Head. Field of view 240x240 mm. Slice 52/155. 240x240.
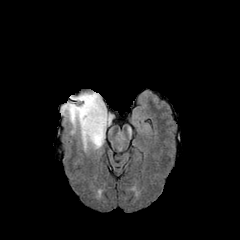
FLAIR MR.
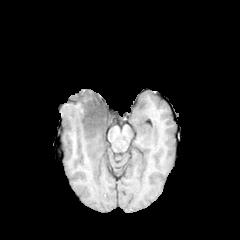
Same slice, T1-weighted magnetic resonance.
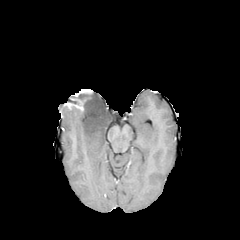
Post-contrast T1-weighted magnetic resonance.
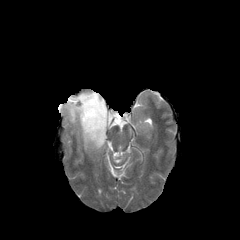
Same slice, T2-weighted MR image.
- edema: box(78, 92, 105, 107); box(60, 104, 112, 151)
- non-enhancing tumor core: box(72, 93, 105, 131)
- enhancing tumor: box(66, 102, 83, 110)